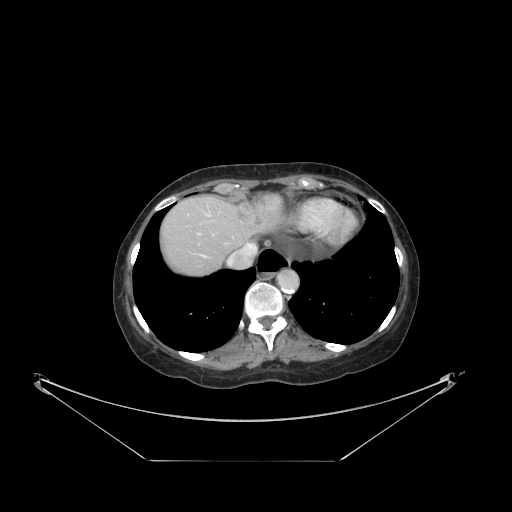 Computed tomography; Liver; Image size 512x512
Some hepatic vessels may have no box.
5 hepatic vessel regions are bounded by [227,243,258,266], [198,233,200,234], [204,209,211,216], [202,255,205,256], [212,234,214,235].